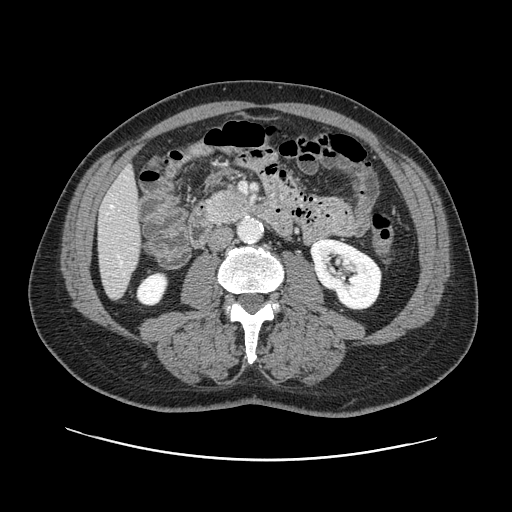 CT. Abdomen.

Annotated regions:
- pancreas: (x1=205, y1=188, x2=253, y2=225)